Slice 136 of 536; Computed tomography; Image width 700 mm; 512x512

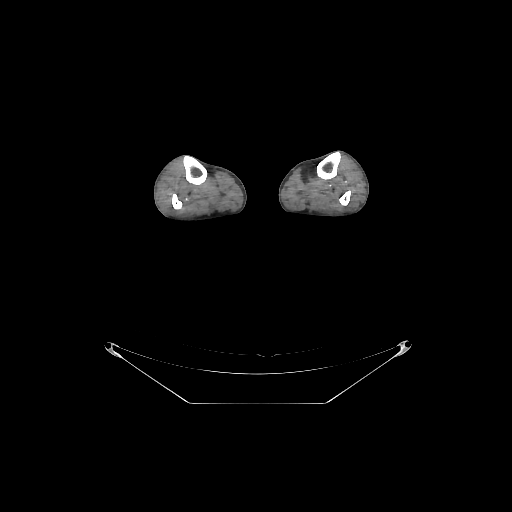 Bone: bounding box [x1=317, y1=152, x2=340, y2=179], [x1=183, y1=156, x2=206, y2=184], [x1=172, y1=194, x2=181, y2=209], [x1=339, y1=190, x2=350, y2=205].